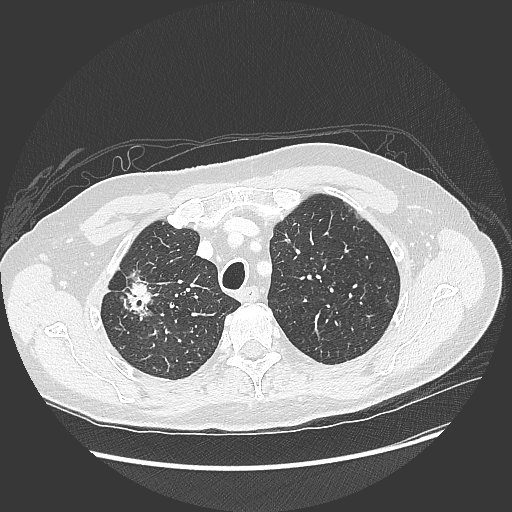
Image size 512x512 | CT image

{"lung_tumor": ["x1=119 y1=268 x2=156 y2=316"]}